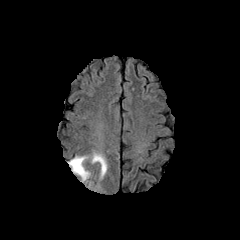
FLAIR MRI.
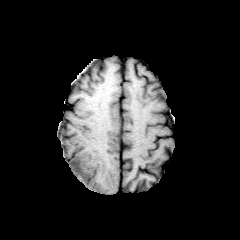
T1-weighted MRI.
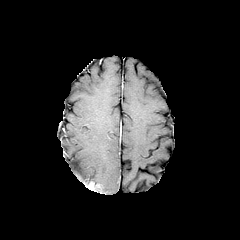
Post-contrast T1-weighted magnetic resonance.
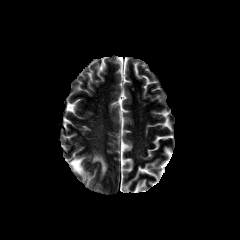
T2-weighted MRI.
Brain
{"enhancing_tumor": ["x1=86 y1=178 x2=100 y2=191"], "edema": ["x1=67 y1=151 x2=107 y2=181"]}